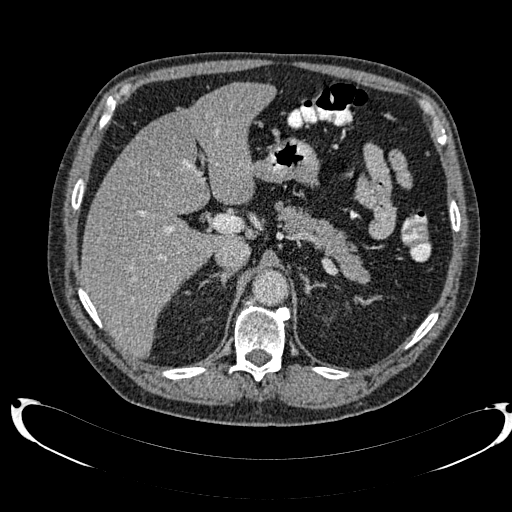
CT. Liver. Liver = 81, 83, 274, 356.
Hepatic lesion = 137, 115, 189, 171.